Slice 76 of 155
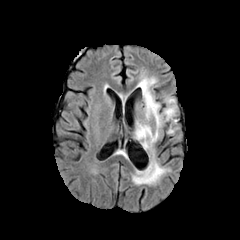
FLAIR MR.
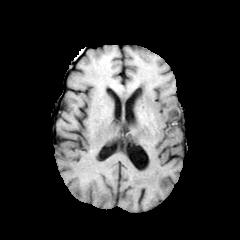
T1-weighted MR image.
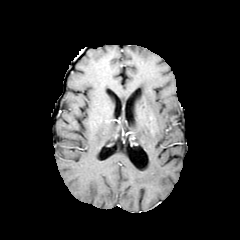
Post-contrast T1-weighted MR.
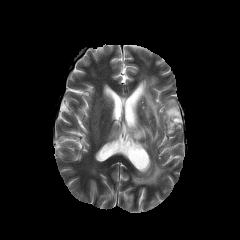
Same slice, T2-weighted magnetic resonance.
<segmentation>
  <edema>x1=132, y1=157, x2=168, y2=184; x1=132, y1=77, x2=179, y2=154</edema>
</segmentation>